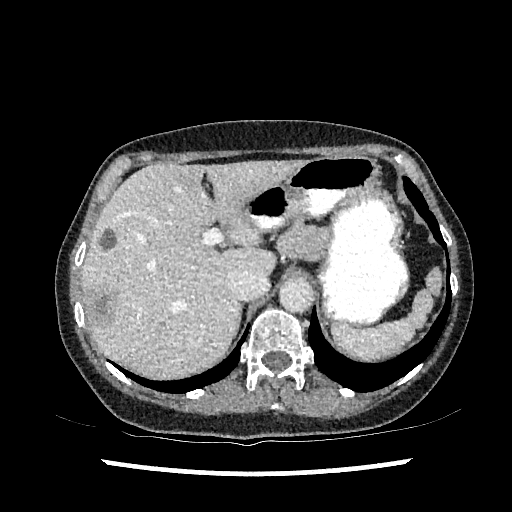
Abdomen; CT image
<segmentation>
  <hepatic_lesion>bbox=[181, 169, 194, 187]; bbox=[84, 285, 117, 327]; bbox=[99, 228, 116, 249]; bbox=[157, 322, 165, 332]</hepatic_lesion>
  <liver>bbox=[82, 161, 299, 377]</liver>
</segmentation>